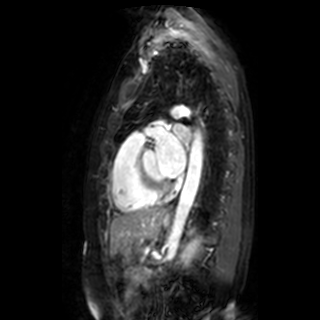

MR image. Left atrium = [x1=155, y1=131, x2=185, y2=177], [x1=173, y1=124, x2=190, y2=139].